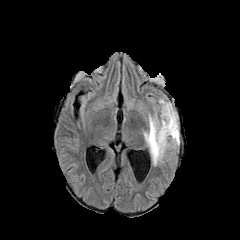
FLAIR MR image.
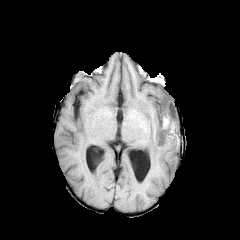
T1-weighted MR image.
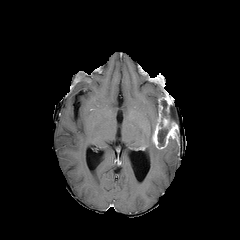
Post-contrast T1-weighted MR of the same slice.
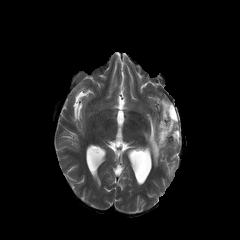
T2-weighted MRI.
Image size 240x240, Head
{"edema": ["[143,104,179,165]"], "enhancing_tumor": ["[162,95,171,111]", "[151,118,178,148]"], "non-enhancing_tumor_core": ["[157,126,168,148]", "[158,99,177,126]"]}